Computed tomography; Abdomen; Image size 512x512
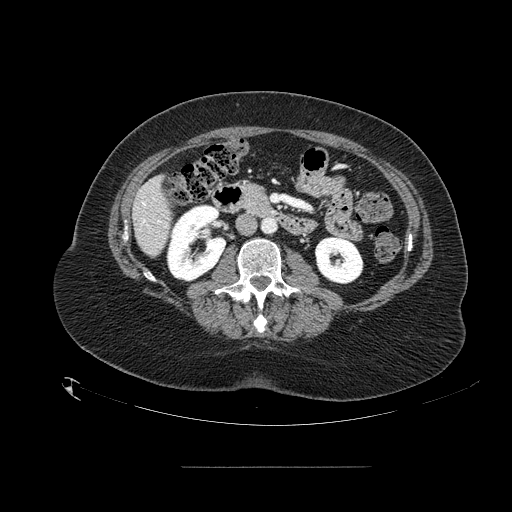
{"pancreas": ["bbox=[240, 182, 274, 219]"]}